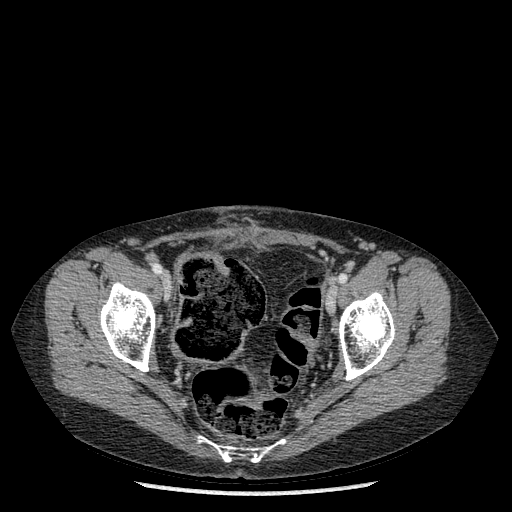
Computed tomography
Bone: bounding box l=98, t=282, r=155, b=371; l=197, t=436, r=285, b=462; l=338, t=290, r=395, b=380.